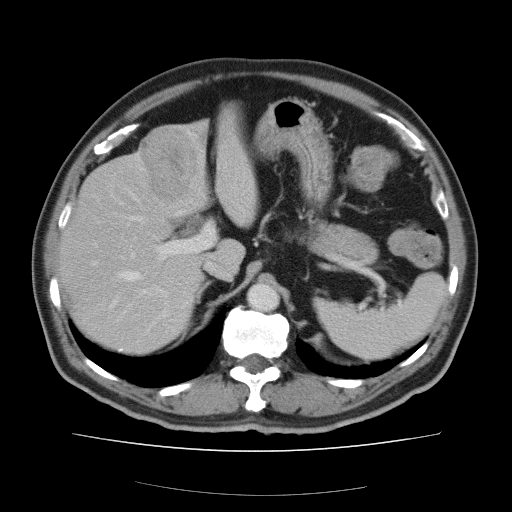
Liver. CT slice.
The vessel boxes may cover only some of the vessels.
<segmentation>
  <hepatic_vessel>156:225:214:259, 131:254:133:256, 134:217:136:218, 120:271:138:279, 112:299:116:304, 152:285:157:287</hepatic_vessel>
  <liver_tumor>141:129:195:196</liver_tumor>
</segmentation>